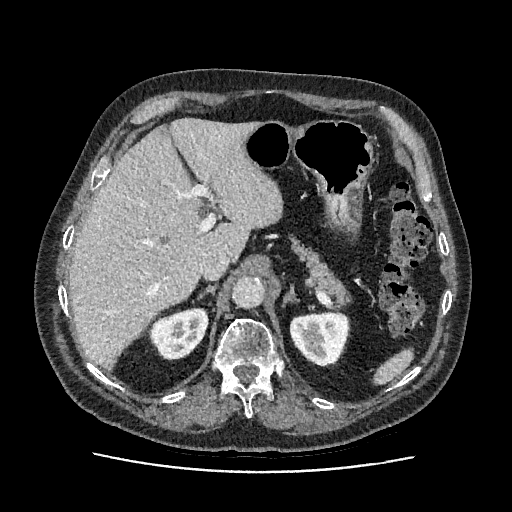 CT slice. Abdomen. Image size 512x512.
The liver is at l=69, t=119, r=281, b=369. 2 kidney regions appear at l=290, t=313, r=347, b=365; l=152, t=309, r=207, b=358.